FLAIR MRI.
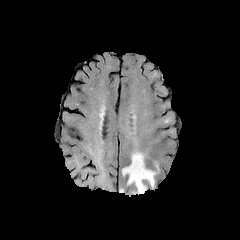
T1-weighted MR.
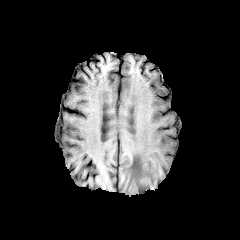
Post-contrast T1-weighted magnetic resonance.
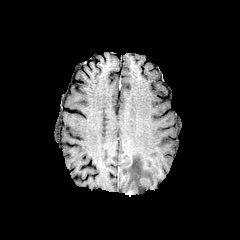
T2-weighted magnetic resonance.
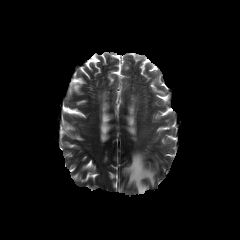
240x240 px
Edema: 122:153:155:193.